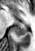 Medial temporal lobe; MR image
posterior hippocampus: (x1=13, y1=23, x2=26, y2=36)